Slice 58/155 | Head
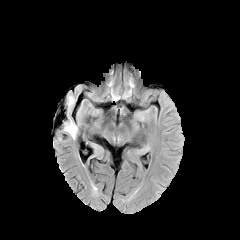
FLAIR MR.
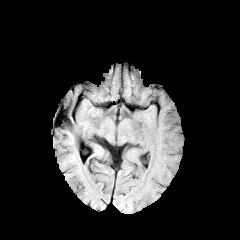
T1-weighted MR.
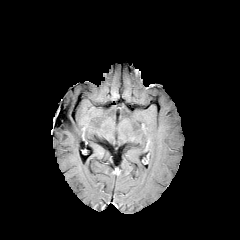
Post-contrast T1-weighted MR of the same slice.
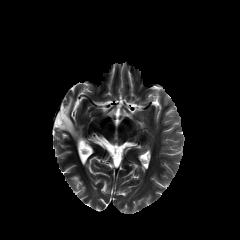
Same slice, T2-weighted MRI.
Segmented structures:
• edema: {"x1": 62, "y1": 96, "x2": 79, "y2": 138}